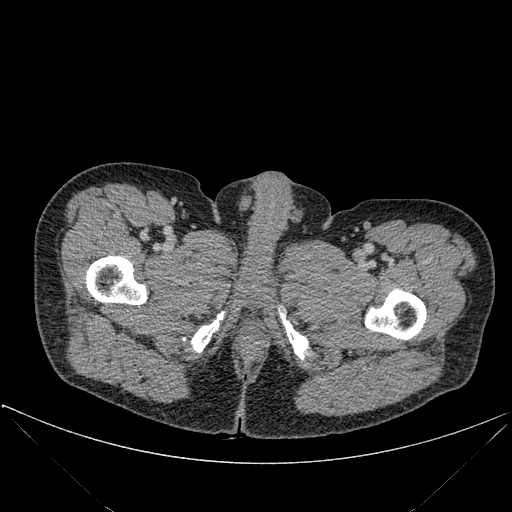

Computed tomography

4 bone regions appear at [86,256,146,304], [279,309,308,359], [365,289,426,339], [191,312,224,352].